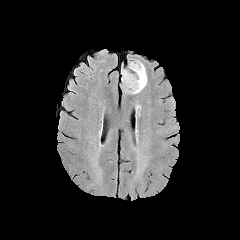
FLAIR MR.
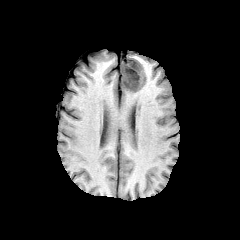
Same slice, T1-weighted magnetic resonance.
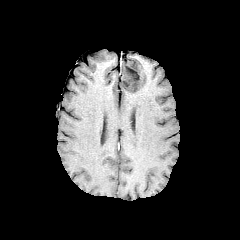
Post-contrast T1-weighted MR.
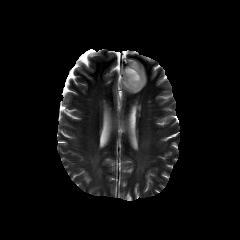
T2-weighted MR image.
Edema = (122, 63, 147, 93).
Non-enhancing tumor core = (121, 60, 143, 91).